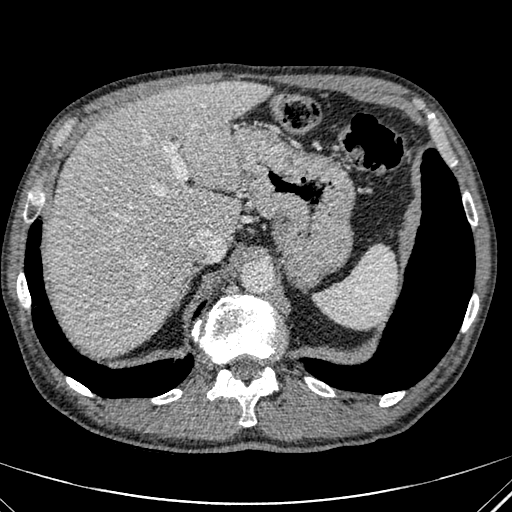 Liver, CT
Liver = 48,81,271,356.